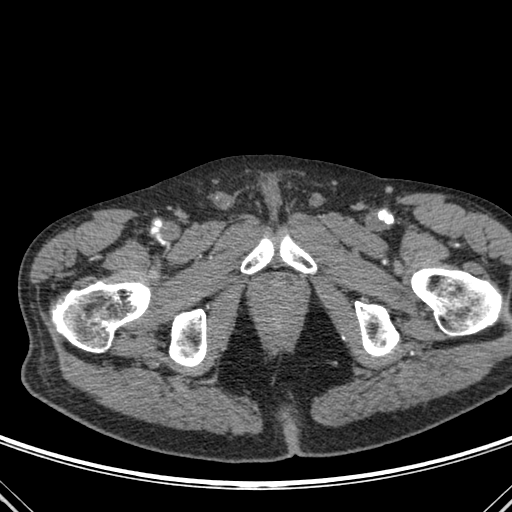 Computed tomography. 5 bone regions are bounded by box(355, 301, 399, 356); box(240, 235, 316, 274); box(52, 281, 152, 352); box(169, 309, 206, 366); box(411, 267, 505, 335).